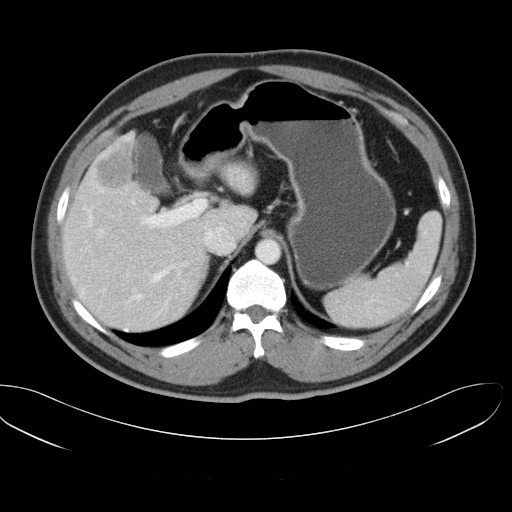 CT slice, Abdomen
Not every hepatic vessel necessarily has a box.
Liver tumor: bounding box (left=93, top=139, right=132, bottom=188).
Largest 15 of 20 hepatic vessel regions: bounding box (left=125, top=294, right=143, bottom=303), (left=97, top=229, right=104, bottom=236), (left=80, top=287, right=84, bottom=298), (left=85, top=245, right=90, bottom=250), (left=99, top=188, right=103, bottom=191), (left=141, top=216, right=177, bottom=227), (left=169, top=264, right=175, bottom=267), (left=126, top=271, right=129, bottom=276), (left=100, top=289, right=104, bottom=292), (left=182, top=199, right=205, bottom=219), (left=126, top=135, right=131, bottom=139), (left=83, top=206, right=92, bottom=226), (left=155, top=297, right=169, bottom=316), (left=152, top=269, right=168, bottom=282), (left=182, top=261, right=188, bottom=265).